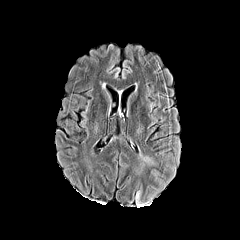
FLAIR magnetic resonance.
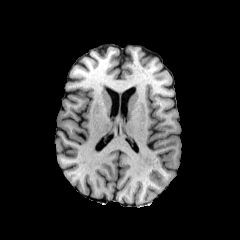
T1-weighted MR of the same slice.
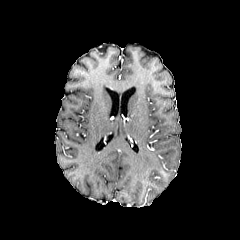
Post-contrast T1-weighted MR image.
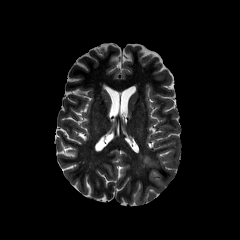
T2-weighted magnetic resonance.
Annotated regions:
• edema: region(143, 156, 155, 167)